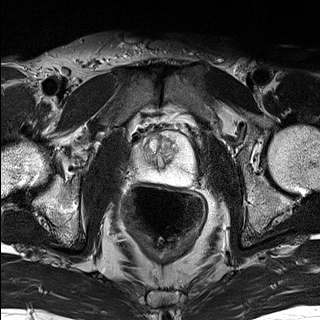
T2-weighted MRI.
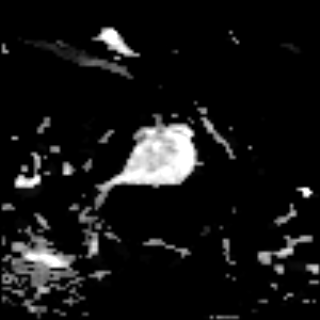
ADC MR image of the same slice.
Pelvis; 320x320
prostate_peripheral_zone:
  - x1=131 y1=133 x2=197 y2=185
prostate_transition_zone:
  - x1=144 y1=133 x2=179 y2=168